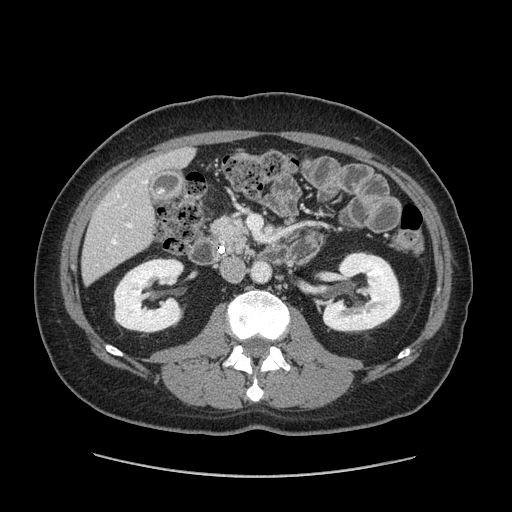
512x512. CT scan slice. Abdomen.

<segmentation>
  <pancreas>bbox(212, 217, 249, 240)</pancreas>
</segmentation>